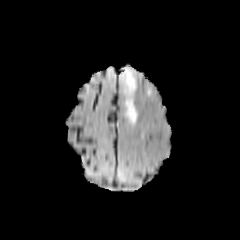
FLAIR MRI.
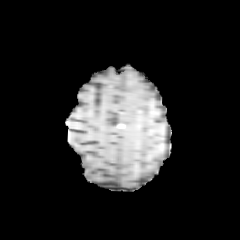
T1-weighted MR.
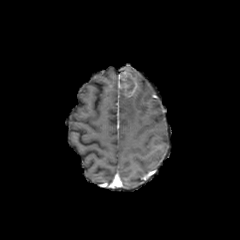
Same slice, post-contrast T1-weighted magnetic resonance.
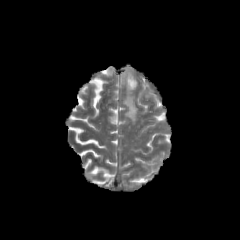
Same slice, T2-weighted MRI.
Head.
- edema: region(125, 93, 138, 122)
- enhancing tumor: region(119, 69, 137, 96)
- non-enhancing tumor core: region(126, 77, 134, 91)